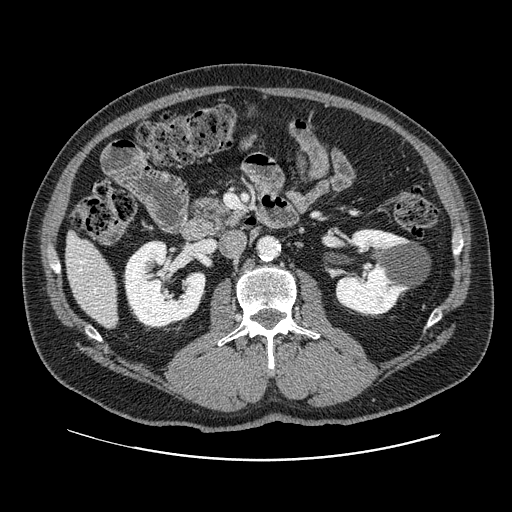

CT image | Abdomen
The pancreas appears at <bbox>192, 194, 236, 230</bbox>.